Brain
FLAIR MR image.
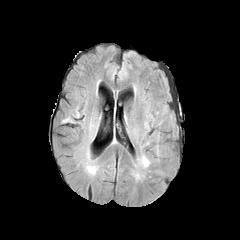
T1-weighted MR image.
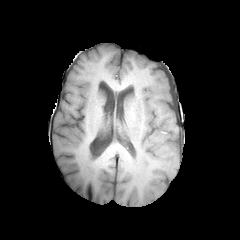
Post-contrast T1-weighted MRI.
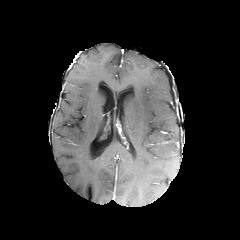
T2-weighted MRI.
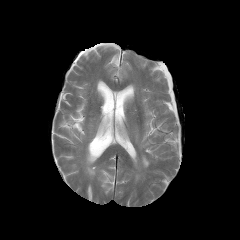
edema: x1=136 y1=155 x2=150 y2=168